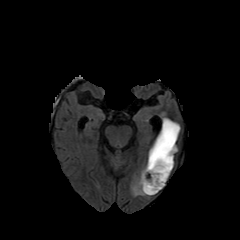
FLAIR magnetic resonance.
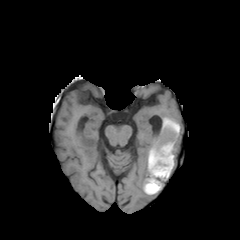
T1-weighted MR image.
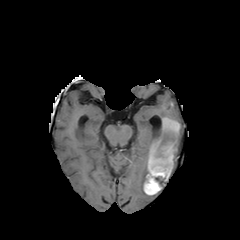
Same slice, post-contrast T1-weighted MR.
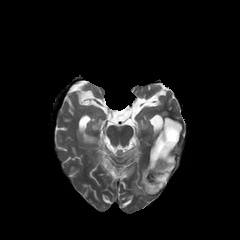
T2-weighted MR image of the same slice.
240x240
2 edema regions appear at left=132, top=164, right=147, bottom=194; left=174, top=131, right=180, bottom=153. 2 non-enhancing tumor core regions are bounded by left=151, top=121, right=178, bottom=171; left=147, top=169, right=166, bottom=189. 4 enhancing tumor regions are located at left=162, top=144, right=171, bottom=156; left=163, top=118, right=179, bottom=133; left=144, top=176, right=159, bottom=193; left=148, top=146, right=167, bottom=177.